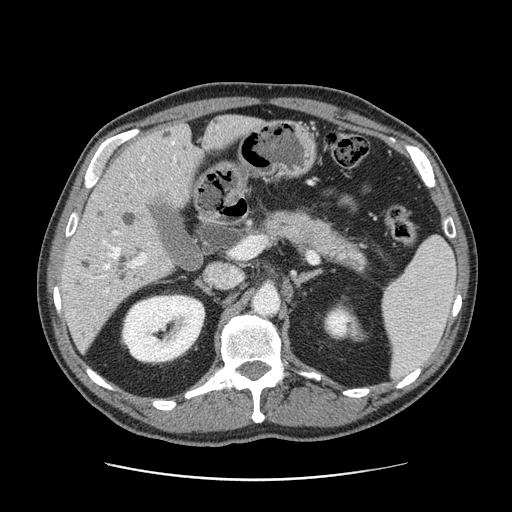
CT scan slice | Abdomen
pancreas: <bbox>259, 210, 367, 273</bbox>